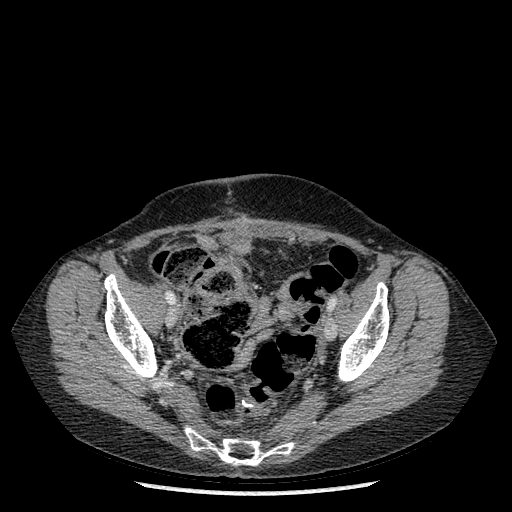
CT image; Image size 512x512

3 bone regions appear at 184, 425, 294, 465; 338, 282, 389, 381; 104, 274, 161, 389.